Head.
FLAIR MR.
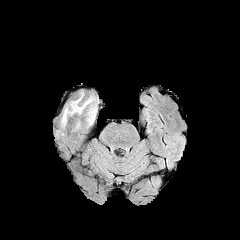
T1-weighted MR.
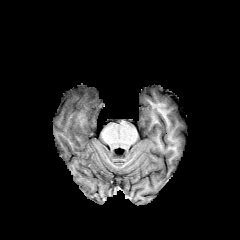
Post-contrast T1-weighted MR.
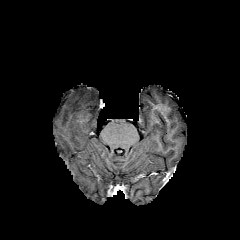
T2-weighted MR.
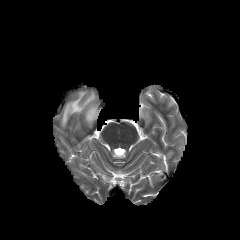
Annotated regions:
* edema: [60,92,96,128], [85,103,97,127]